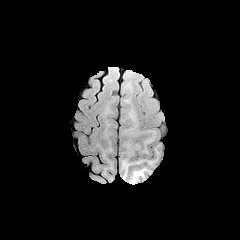
FLAIR magnetic resonance.
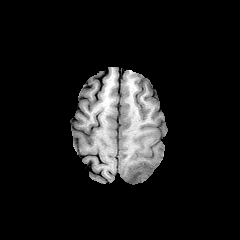
T1-weighted MRI of the same slice.
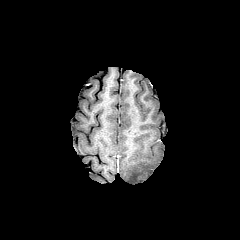
Post-contrast T1-weighted MRI of the same slice.
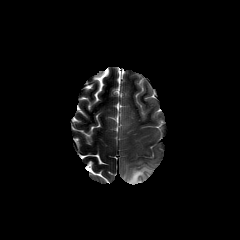
T2-weighted MR image.
Image size 240x240
Edema — l=122, t=162, r=151, b=183.